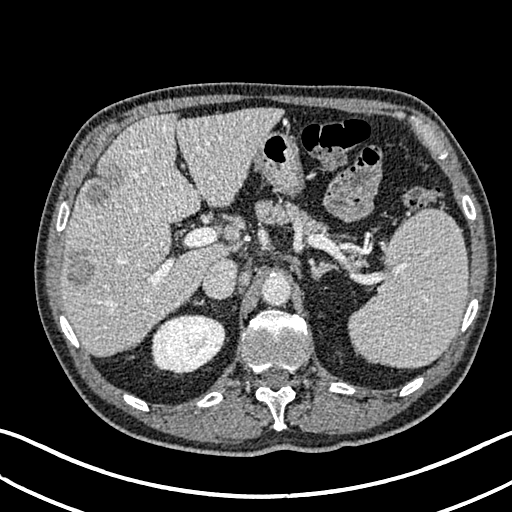 Computed tomography

<segmentation>
  <hepatic_lesion>[67,250,94,285], [85,159,125,204]</hepatic_lesion>
  <liver>[62,109,280,355]</liver>
  <kidney>[153,316,224,372]</kidney>
</segmentation>